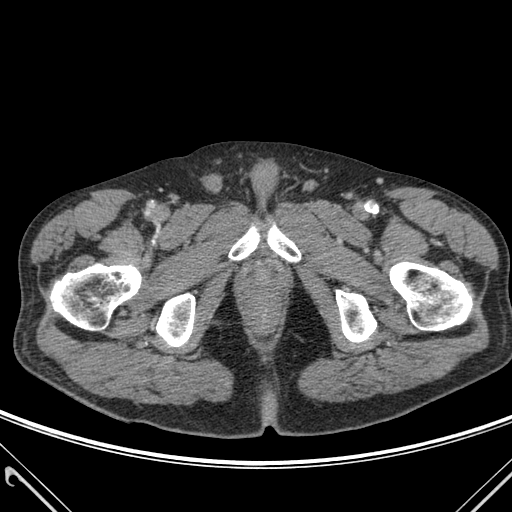 512x512. CT. Annotated regions:
• bone: <box>268,225,300,261</box>, <box>50,264,140,329</box>, <box>156,293,195,346</box>, <box>229,226,259,259</box>, <box>390,262,472,330</box>, <box>336,290,376,342</box>